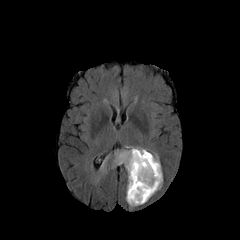
FLAIR MRI.
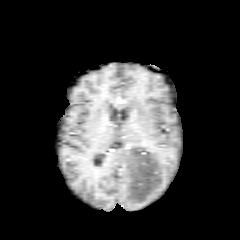
T1-weighted MRI of the same slice.
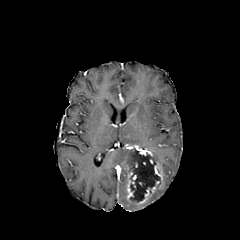
Post-contrast T1-weighted MR image.
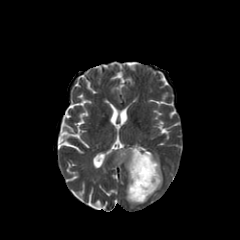
T2-weighted magnetic resonance of the same slice.
Brain.
{"non-enhancing_tumor_core": ["bbox(127, 149, 160, 202)"], "edema": ["bbox(113, 149, 162, 207)", "bbox(152, 151, 162, 177)", "bbox(100, 154, 109, 169)"], "enhancing_tumor": ["bbox(129, 170, 136, 188)", "bbox(125, 144, 152, 156)", "bbox(127, 184, 134, 198)", "bbox(139, 163, 162, 202)"]}